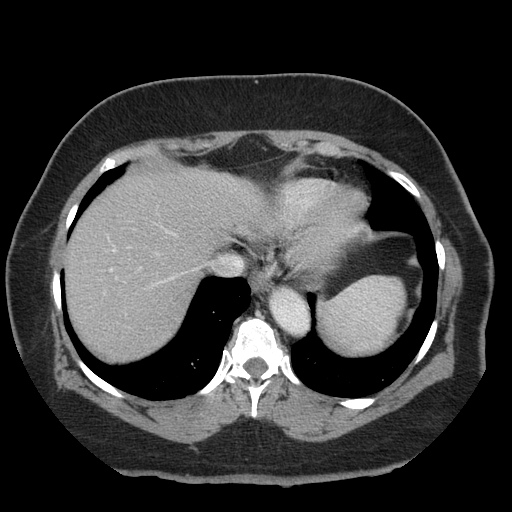
512x512 px, CT slice

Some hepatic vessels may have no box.
4 hepatic vessel regions are bounded by {"x1": 110, "y1": 269, "x2": 112, "y2": 271}, {"x1": 166, "y1": 231, "x2": 169, "y2": 232}, {"x1": 220, "y1": 258, "x2": 241, "y2": 268}, {"x1": 113, "y1": 247, "x2": 115, "y2": 251}.